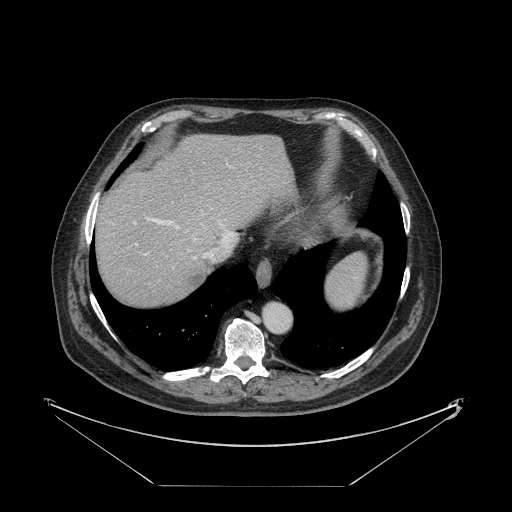

Computed tomography

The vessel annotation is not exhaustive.
Hepatic vessel: bounding box [x1=193, y1=238, x2=194, y2=239], [x1=221, y1=224, x2=224, y2=229], [x1=135, y1=243, x2=137, y2=244].
Liver tumor: bounding box [x1=186, y1=274, x2=200, y2=285].